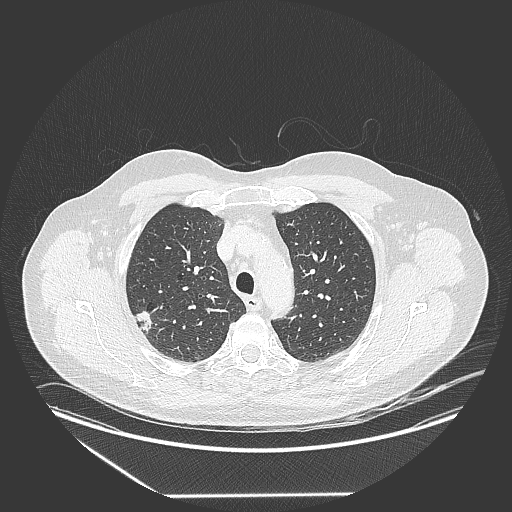 CT slice | Image size 512x512
The lung tumor appears at x1=134 y1=310 x2=153 y2=336.